Cardiac | Magnetic resonance | Field of view 400x400 mm 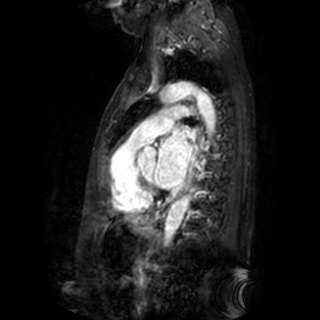

Segmented structures:
* left atrium: rect(155, 127, 192, 188)